Abdomen; Slice index 60; Computed tomography

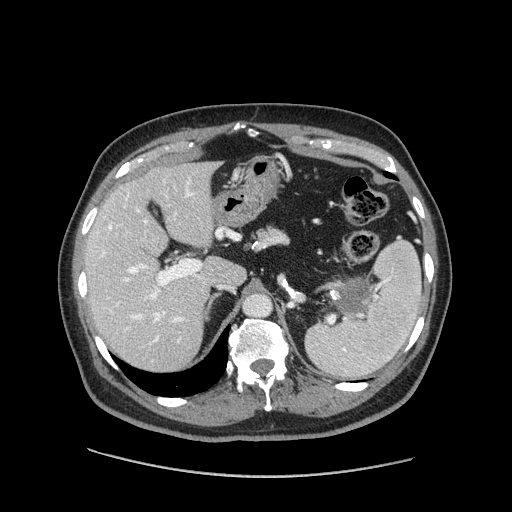
Pancreatic tumor at (x1=338, y1=280, x2=370, y2=312).
Pancreas at (x1=345, y1=307, x2=366, y2=316), (x1=252, y1=226, x2=286, y2=244), (x1=335, y1=279, x2=361, y2=309).